Head
FLAIR magnetic resonance.
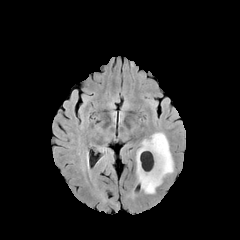
T1-weighted MR image.
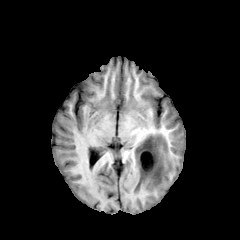
Post-contrast T1-weighted MR.
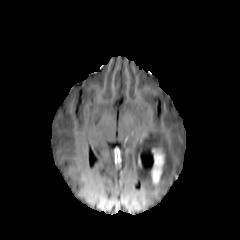
T2-weighted MR.
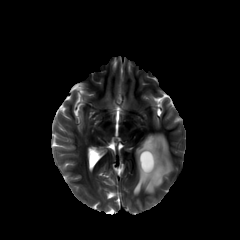
<segmentation>
  <edema>x1=136, y1=133, x2=173, y2=194</edema>
  <enhancing_tumor>x1=151, y1=149, x2=163, y2=185</enhancing_tumor>
</segmentation>